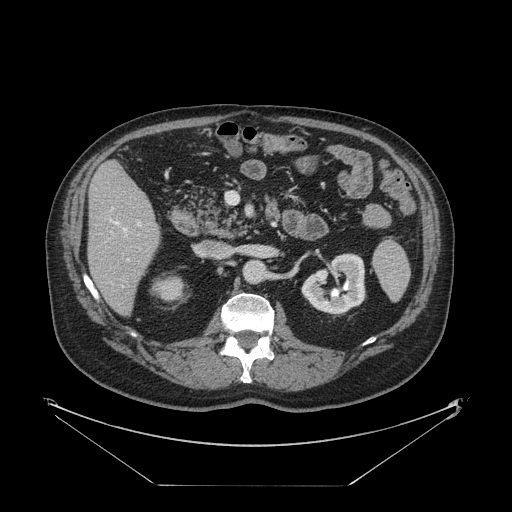

CT slice
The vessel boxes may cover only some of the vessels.
2 hepatic vessel regions appear at 127 258 128 260, 137 222 140 225.